Field of view 415x415 mm, CT slice 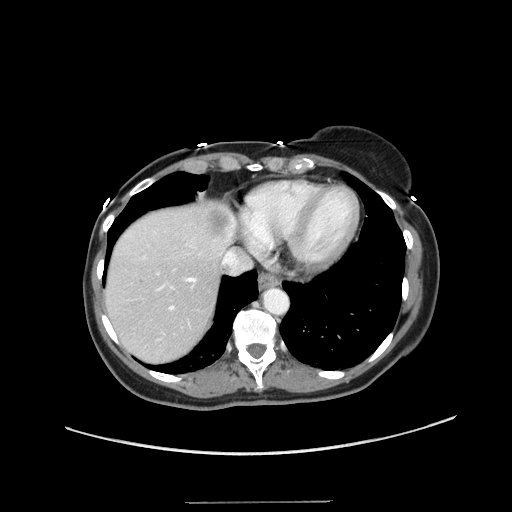

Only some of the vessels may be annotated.
Liver tumor — (left=205, top=205, right=232, bottom=238).
Hepatic vessel — (left=187, top=278, right=195, bottom=282), (left=170, top=306, right=173, bottom=308), (left=210, top=247, right=248, bottom=272), (left=159, top=287, right=161, bottom=288).